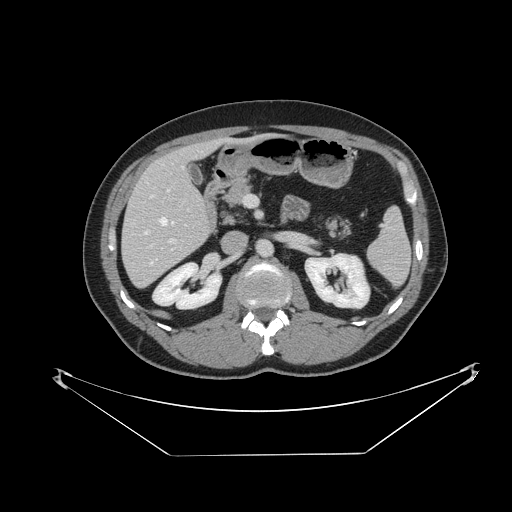
Computed tomography
The spleen is bounded by left=368, top=209, right=409, bottom=285.